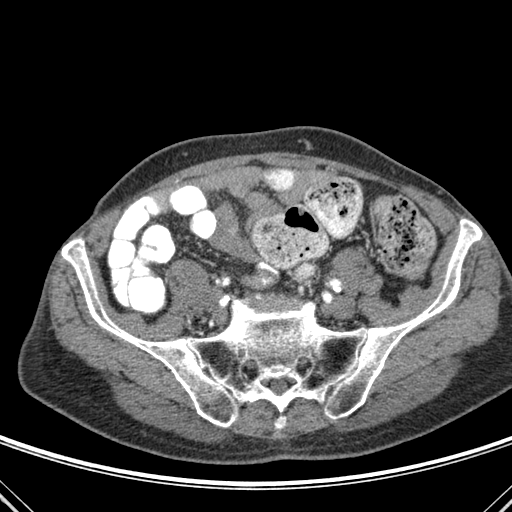

CT scan slice
2 bone regions are bounded by region(61, 219, 482, 427); region(275, 416, 285, 428).